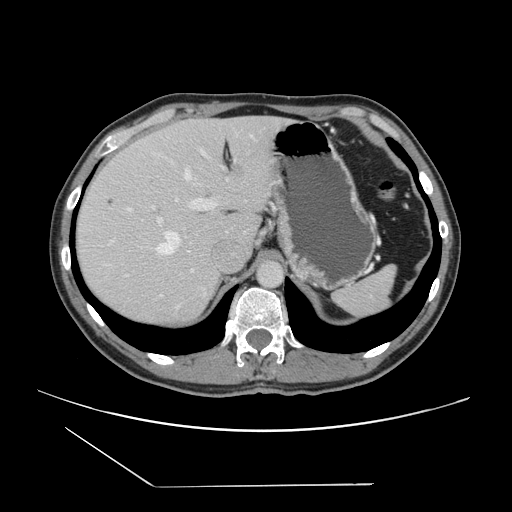 CT scan slice

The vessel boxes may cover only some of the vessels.
11 hepatic vessel regions appear at bbox=[183, 168, 190, 179]; bbox=[113, 239, 114, 241]; bbox=[204, 207, 213, 209]; bbox=[173, 240, 178, 244]; bbox=[250, 134, 252, 136]; bbox=[203, 200, 211, 201]; bbox=[160, 254, 170, 254]; bbox=[152, 152, 155, 153]; bbox=[197, 209, 200, 209]; bbox=[220, 164, 222, 167]; bbox=[243, 232, 245, 233].